FLAIR MR image.
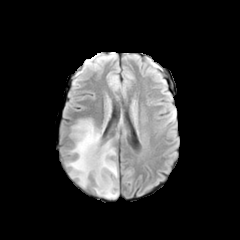
T1-weighted magnetic resonance.
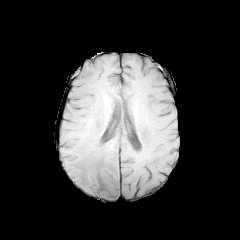
Post-contrast T1-weighted MR image.
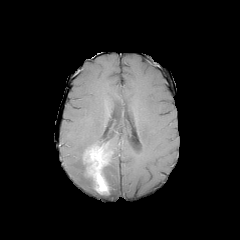
T2-weighted MR.
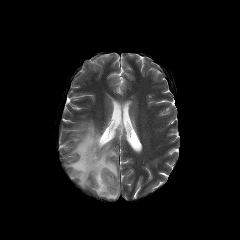
The edema is at 66, 120, 118, 198. The enhancing tumor is bounded by 83, 147, 109, 193. The non-enhancing tumor core is at 82, 143, 112, 181.